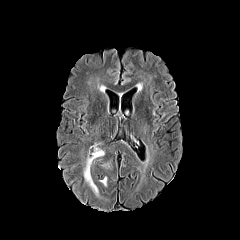
FLAIR MRI.
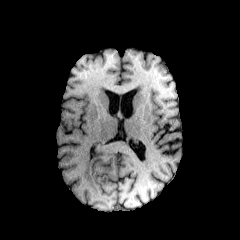
Same slice, T1-weighted magnetic resonance.
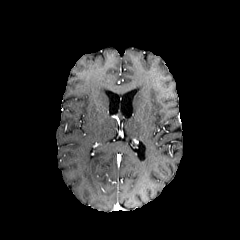
Post-contrast T1-weighted magnetic resonance.
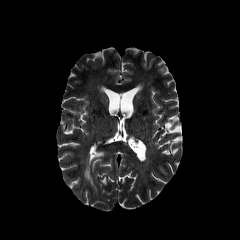
T2-weighted magnetic resonance.
* edema: 83:148:103:195